Slice index 96, Image size 240x240
FLAIR MRI.
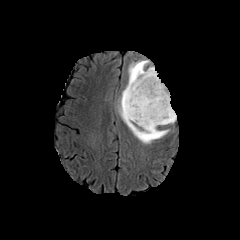
T1-weighted MR.
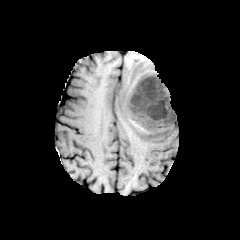
Post-contrast T1-weighted MR.
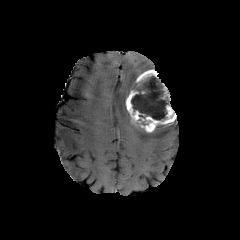
T2-weighted MR.
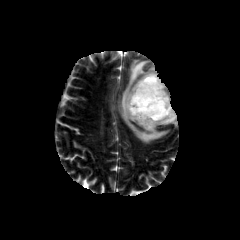
{
  "enhancing_tumor": [
    "[126,69,176,133]"
  ],
  "non-enhancing_tumor_core": [
    "[131,76,167,120]"
  ],
  "edema": [
    "[114,59,170,144]"
  ]
}